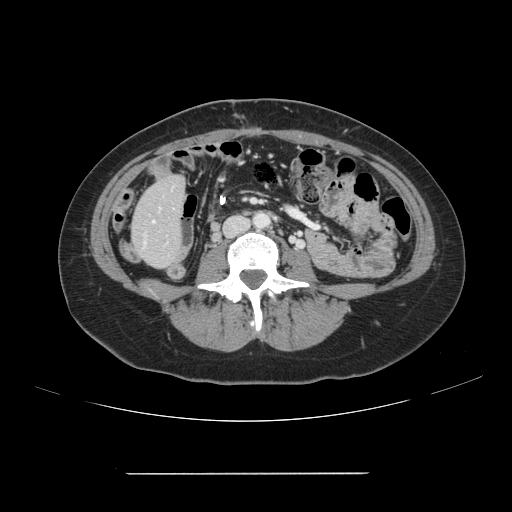 Abdomen; CT
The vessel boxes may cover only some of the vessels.
Hepatic vessel — region(153, 221, 154, 222).